Computed tomography

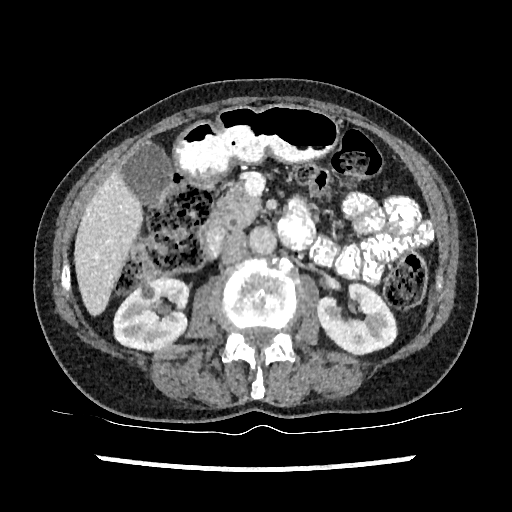

The liver lies within box=[75, 172, 142, 315]. 2 kidney regions appear at box=[114, 279, 188, 349]; box=[318, 284, 395, 353].